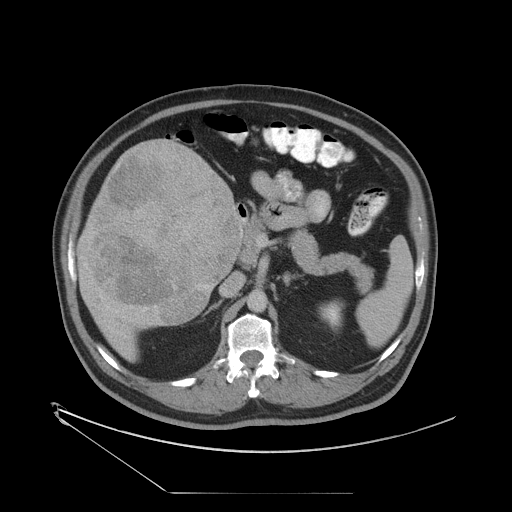 Computed tomography
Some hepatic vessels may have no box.
liver tumor: 88:156:242:323 | hepatic vessel: 110:334:114:340, 156:317:158:319, 130:320:133:320, 115:306:133:312, 95:288:101:296, 154:309:157:315, 140:307:147:311, 108:323:125:337, 104:306:108:309, 209:171:211:172, 103:298:106:298, 122:316:125:323, 136:313:138:318